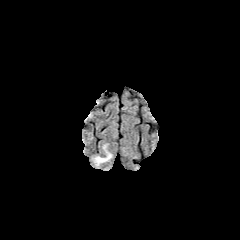
FLAIR MR.
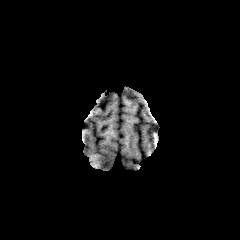
T1-weighted MR.
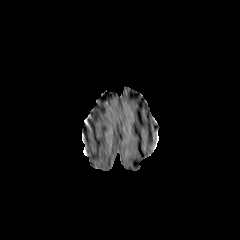
Post-contrast T1-weighted MR image.
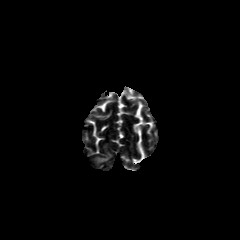
T2-weighted MRI.
240x240 px
Edema: [x1=96, y1=154, x2=111, y2=163].